512x512 | Computed tomography
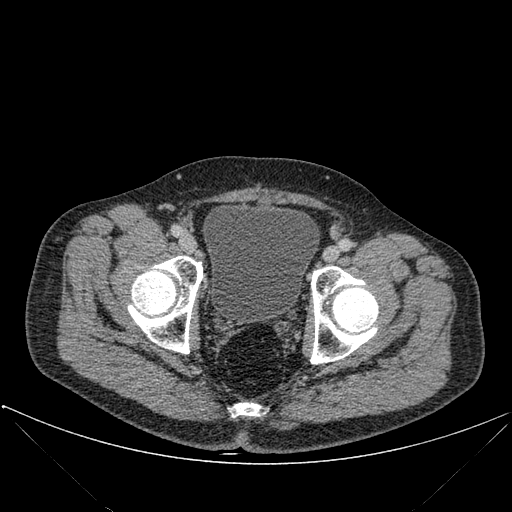
Segmented structures:
- bone: 310:266:378:363, 128:256:202:353, 229:403:260:417
- urinary bladder: 202:202:318:323